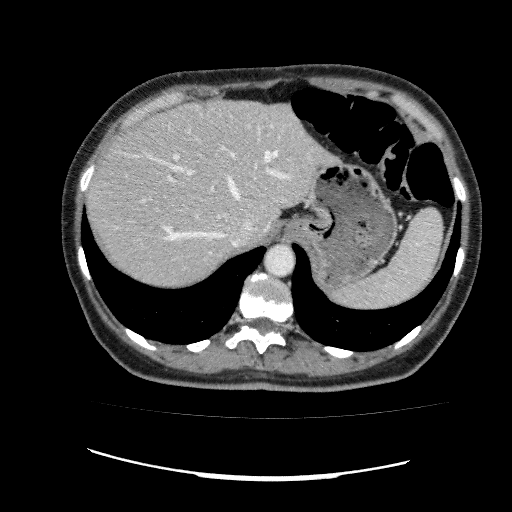

Computed tomography; Image size 512x512
The liver is located at 86:99:339:289.